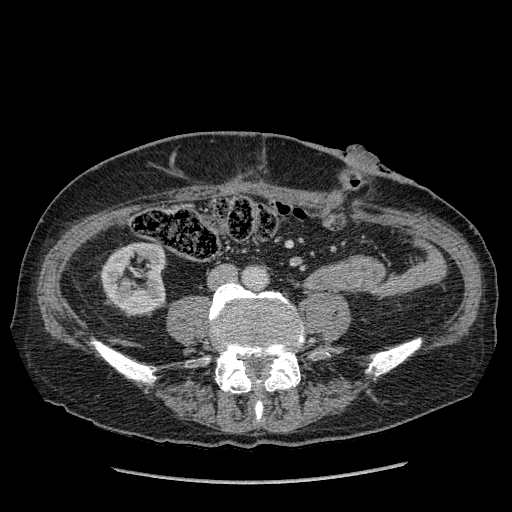

Computed tomography | Abdomen
<segmentation>
  <kidney>(102,243,164,314)</kidney>
</segmentation>